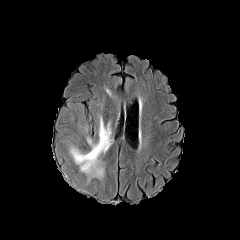
FLAIR MRI.
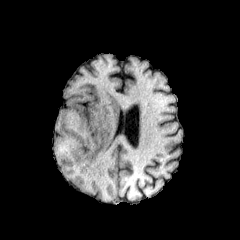
T1-weighted magnetic resonance.
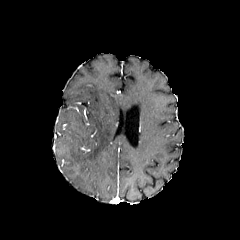
Post-contrast T1-weighted MR.
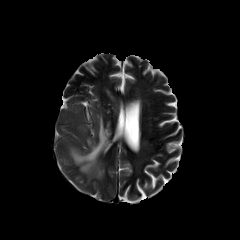
T2-weighted MR of the same slice.
Brain
<segmentation>
  <edema>left=78, top=115, right=88, bottom=131; left=70, top=114, right=112, bottom=181</edema>
</segmentation>